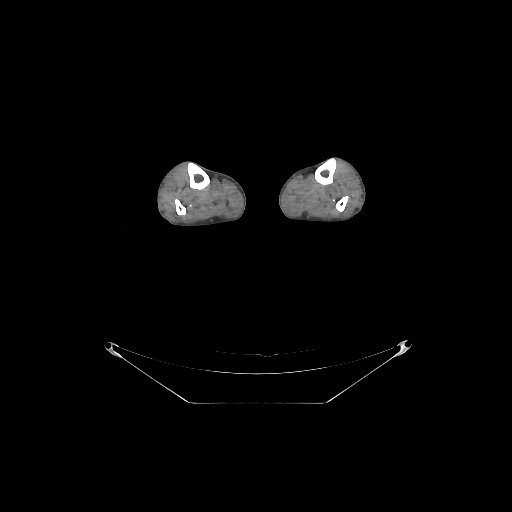

CT scan slice; 512x512

Bone: bounding box box(336, 196, 348, 211); box(315, 158, 336, 184); box(175, 199, 185, 215); box(187, 163, 209, 189).